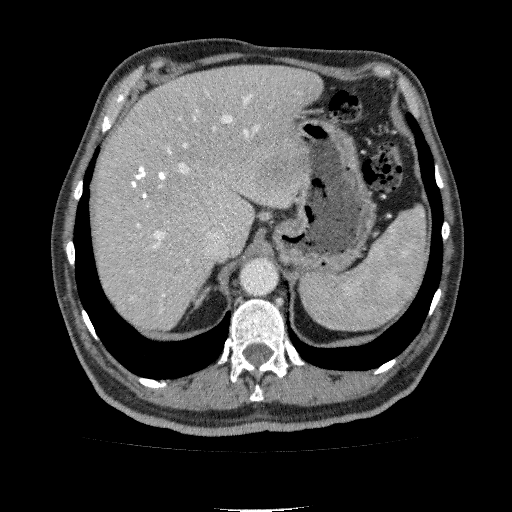 CT
Findings:
- liver: left=92, top=67, right=322, bottom=335
- focal liver lesion: left=257, top=151, right=307, bottom=194